CT image. Liver. Image size 512x512. 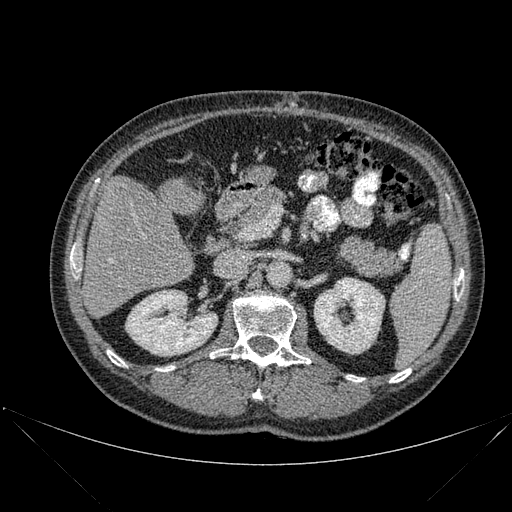 2 kidney regions are bounded by <box>314,278,384,353</box>, <box>125,290,217,355</box>. 8 bone regions are bounded by <box>454,271,463,300</box>, <box>252,389,261,399</box>, <box>210,294,310,366</box>, <box>389,368,411,382</box>, <box>346,375,363,381</box>, <box>70,247,80,277</box>, <box>107,350,126,366</box>, <box>157,366,174,371</box>. The liver is at <box>84,176,204,315</box>.